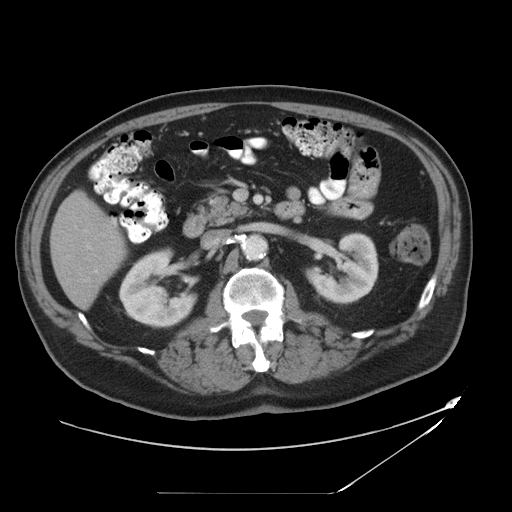

512x512 px. CT image.

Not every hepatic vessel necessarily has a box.
Hepatic vessel at box=[110, 229, 111, 231]; box=[102, 234, 105, 235]; box=[83, 277, 90, 281]; box=[112, 235, 117, 238]; box=[86, 243, 91, 249]; box=[94, 269, 97, 272]; box=[112, 248, 119, 252].